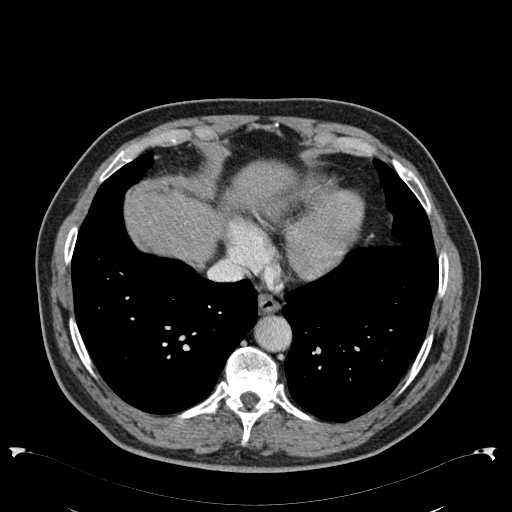 CT scan slice; Liver; Image size 512x512
• liver: [126, 190, 219, 259], [231, 162, 293, 204]